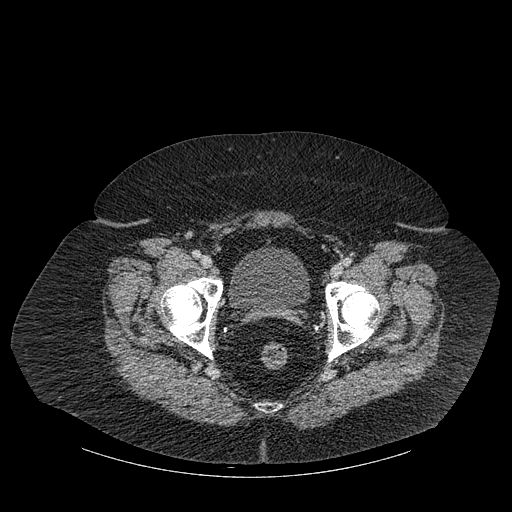

CT slice

Bone: {"x1": 325, "y1": 281, "x2": 379, "y2": 361}, {"x1": 161, "y1": 277, "x2": 222, "y2": 358}, {"x1": 255, "y1": 403, "x2": 281, "y2": 411}.
Urinary bladder: {"x1": 230, "y1": 246, "x2": 310, "y2": 321}.